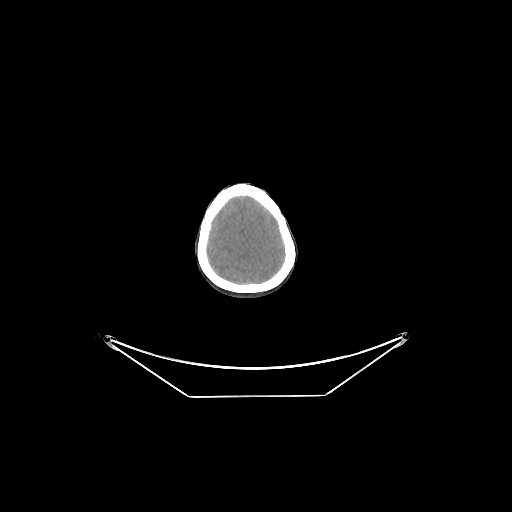
Brain | CT scan slice

Brain at {"x1": 207, "y1": 196, "x2": 285, "y2": 283}.